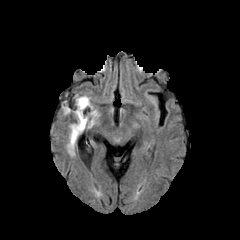
FLAIR magnetic resonance.
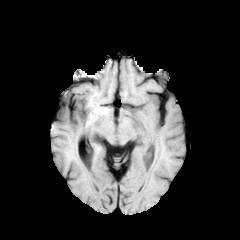
T1-weighted magnetic resonance.
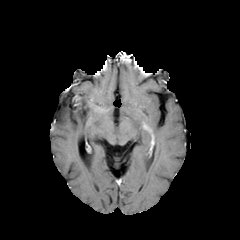
Same slice, post-contrast T1-weighted magnetic resonance.
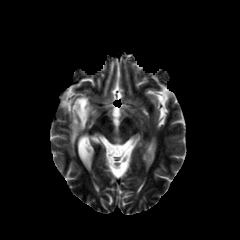
T2-weighted MR image.
240x240
Findings:
* non-enhancing tumor core: (left=74, top=95, right=85, bottom=107)
* edema: (left=63, top=94, right=99, bottom=155)